CT image; Liver; Slice index 89; 512x512

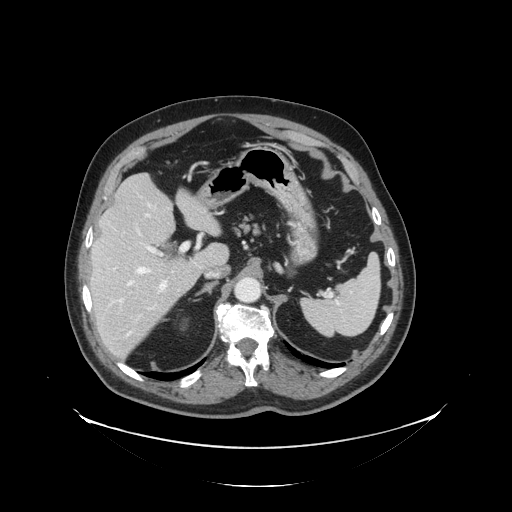

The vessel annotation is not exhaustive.
<segmentation>
  <hepatic_vessel>box(147, 246, 162, 256); box(137, 316, 140, 319); box(150, 307, 154, 309); box(110, 300, 123, 305); box(125, 332, 131, 337); box(201, 234, 203, 235); box(128, 281, 133, 285); box(136, 267, 149, 274); box(146, 215, 149, 216); box(158, 281, 166, 292); box(148, 203, 151, 207)</hepatic_vessel>
</segmentation>